FLAIR MRI.
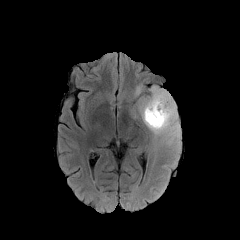
T1-weighted MRI.
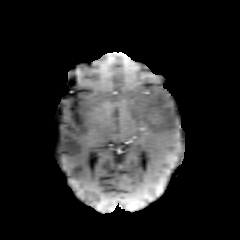
Post-contrast T1-weighted MR.
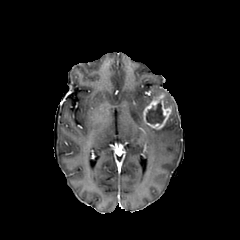
T2-weighted MRI.
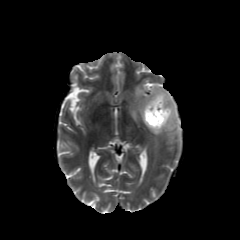
Image size 240x240; Head
The enhancing tumor is located at rect(143, 92, 172, 129). The non-enhancing tumor core is at rect(146, 102, 164, 123). 2 edema regions appear at rect(134, 83, 145, 97); rect(136, 85, 181, 156).